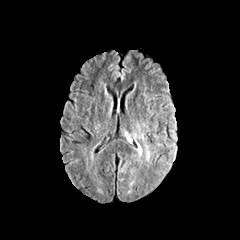
FLAIR MR image.
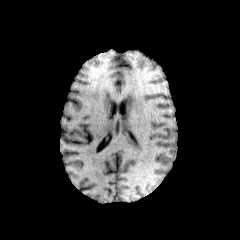
Same slice, T1-weighted MR image.
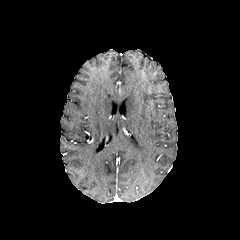
Post-contrast T1-weighted MR image.
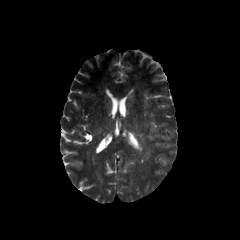
T2-weighted MR.
The edema is bounded by (134, 125, 149, 159).